Abdomen | CT
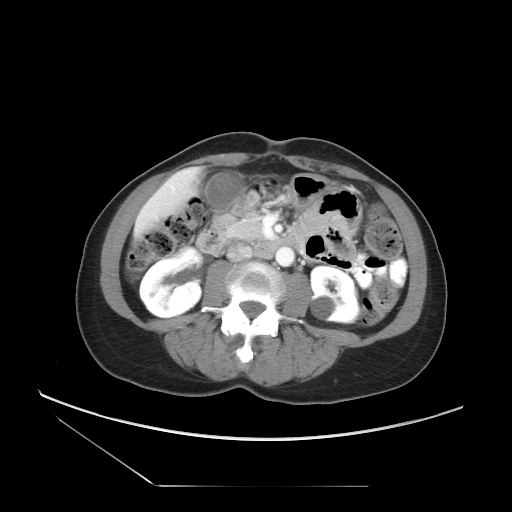
pancreas:
  - left=228, top=219, right=264, bottom=239